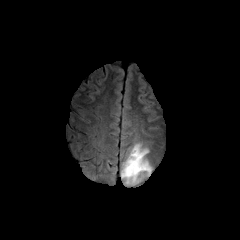
FLAIR magnetic resonance.
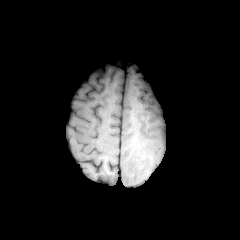
Same slice, T1-weighted MRI.
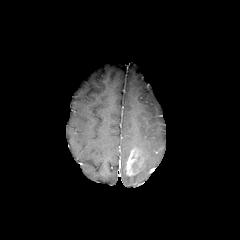
Post-contrast T1-weighted MR.
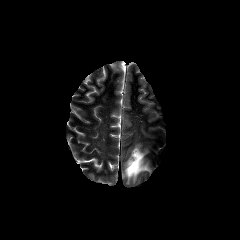
T2-weighted MR image of the same slice.
edema: box(120, 142, 152, 185) | enhancing tumor: box(125, 148, 143, 176)